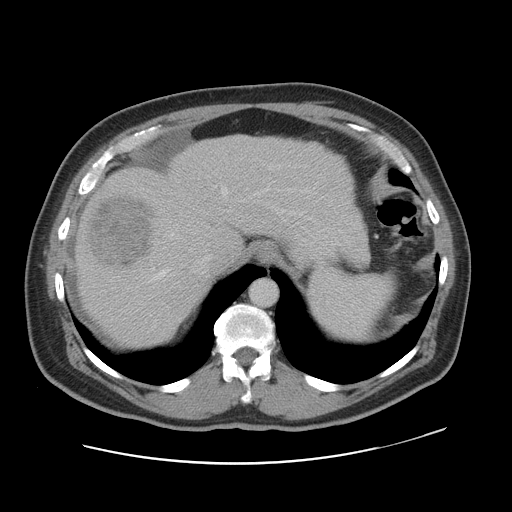 Liver | CT
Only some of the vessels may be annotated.
Liver tumor at [x1=85, y1=194, x2=160, y2=270].
Hepatic vessel at [x1=221, y1=187, x2=227, y2=195], [x1=206, y1=250, x2=209, y2=256], [x1=180, y1=264, x2=183, y2=266], [x1=127, y1=287, x2=130, y2=289], [x1=271, y1=207, x2=284, y2=214], [x1=277, y1=164, x2=279, y2=167], [x1=153, y1=269, x2=170, y2=279], [x1=255, y1=185, x2=269, y2=195], [x1=288, y1=188, x2=290, y2=190], [x1=266, y1=203, x2=267, y2=205], [x1=255, y1=200, x2=258, y2=202], [x1=151, y1=267, x2=154, y2=269], [x1=220, y1=175, x2=222, y2=176], [x1=241, y1=199, x2=244, y2=201], [x1=299, y1=211, x2=304, y2=215].